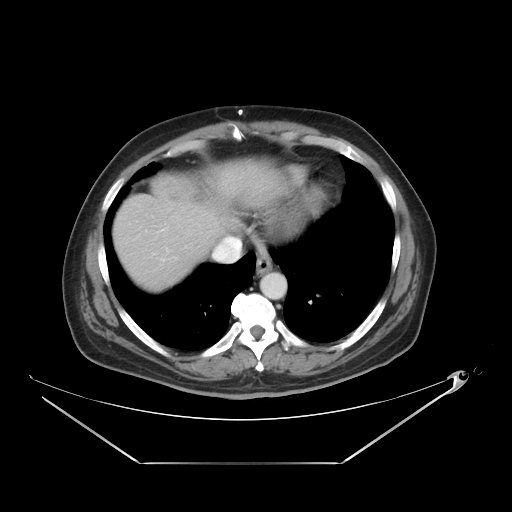
Liver; Computed tomography
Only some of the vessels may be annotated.
{
  "hepatic_vessel": [
    {"x1": 220, "y1": 239, "x2": 227, "y2": 245}
  ],
  "liver_tumor": [
    {"x1": 166, "y1": 177, "x2": 192, "y2": 203}
  ]
}